Image width 330 mm, Slice 476/630, CT scan slice

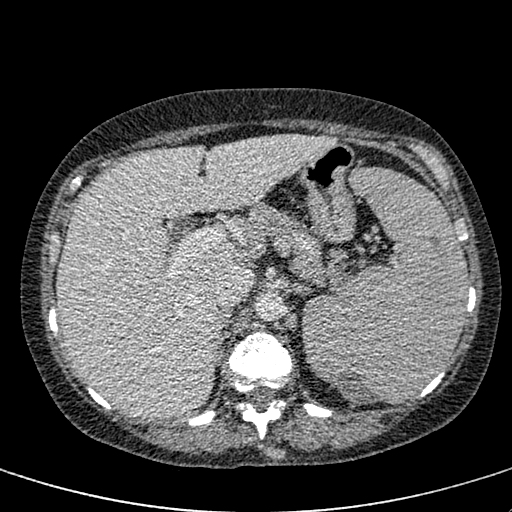

{"liver": ["(58,136,335,419)"]}